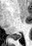

MRI slice. Medial temporal lobe.

posterior hippocampus: 10,33,21,40